CT scan slice | Image width 400 mm 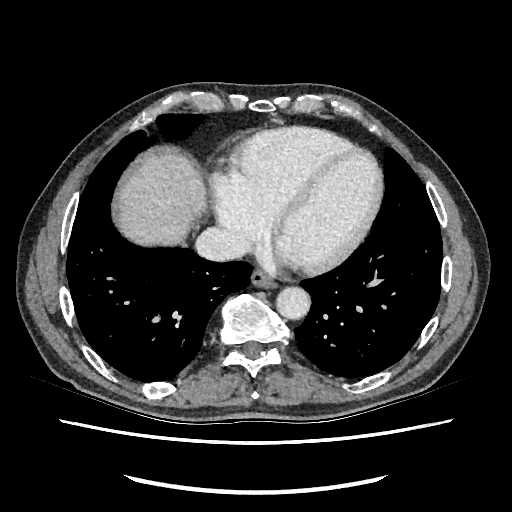
Liver = (left=118, top=154, right=204, bottom=243).